Abdomen. CT scan slice.
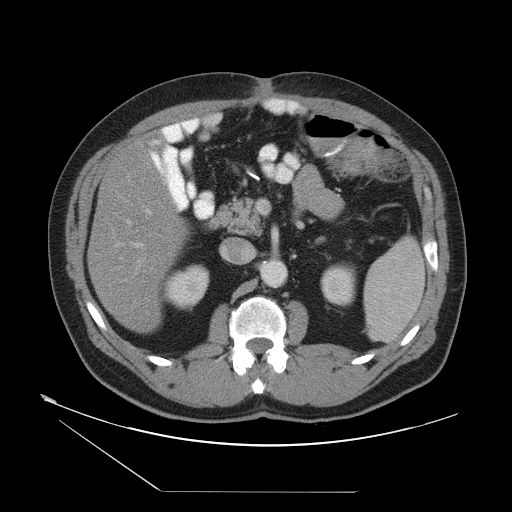
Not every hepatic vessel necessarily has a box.
Findings:
• hepatic vessel: x1=126 y1=220 x2=131 y2=224, x1=145 y1=210 x2=150 y2=215, x1=114 y1=242 x2=122 y2=247, x1=136 y1=258 x2=143 y2=270, x1=120 y1=257 x2=121 y2=259, x1=146 y1=155 x2=149 y2=157, x1=118 y1=196 x2=120 y2=197, x1=136 y1=143 x2=138 y2=144, x1=132 y1=243 x2=142 y2=247, x1=112 y1=230 x2=114 y2=238